FLAIR MR image.
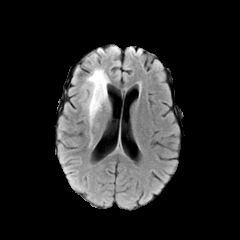
T1-weighted MR image.
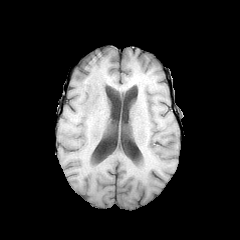
Post-contrast T1-weighted MRI.
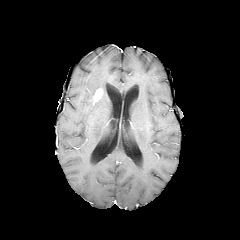
T2-weighted MR image.
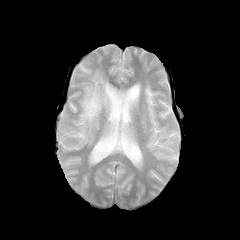
Head
Segmented structures:
* enhancing tumor: 91, 88, 103, 104
* non-enhancing tumor core: 95, 88, 106, 103
* edema: 80, 67, 109, 127